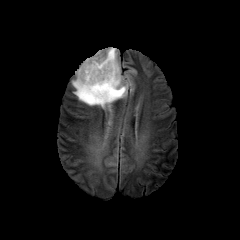
FLAIR MRI.
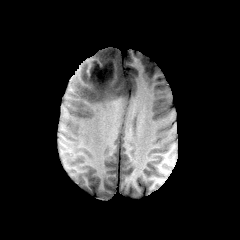
T1-weighted MR.
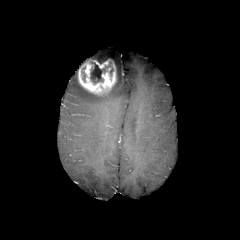
Post-contrast T1-weighted MR.
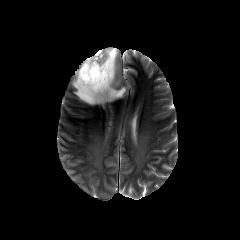
T2-weighted MR image.
2 enhancing tumor regions appear at box(78, 61, 116, 95); box(93, 60, 108, 68). The non-enhancing tumor core is bounded by box(86, 57, 117, 83). The edema lies within box(72, 47, 129, 108).